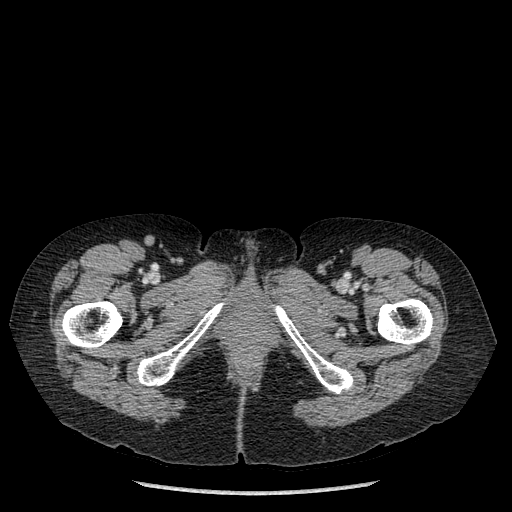

CT scan slice
{
  "bone": [
    "left=378, top=299, right=433, bottom=348",
    "left=58, top=300, right=122, bottom=350",
    "left=272, top=305, right=353, bottom=393",
    "left=136, top=302, right=224, bottom=385"
  ]
}